FLAIR MR.
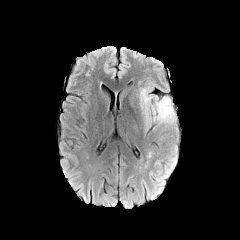
T1-weighted magnetic resonance.
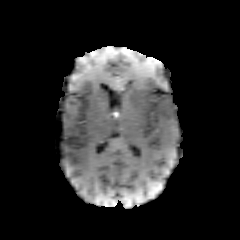
Post-contrast T1-weighted MRI.
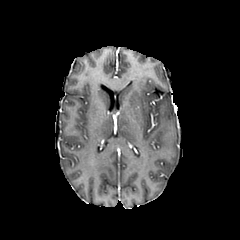
T2-weighted magnetic resonance.
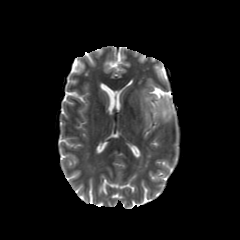
Head. 240x240.
Edema — region(139, 84, 178, 142).